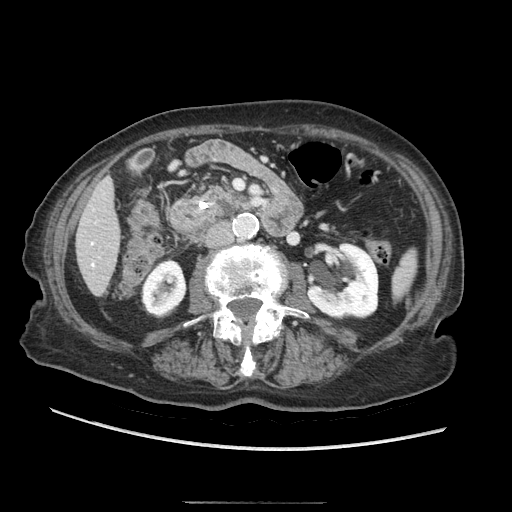
CT image, 512x512 px
The pancreas appears at 199, 184, 251, 217.